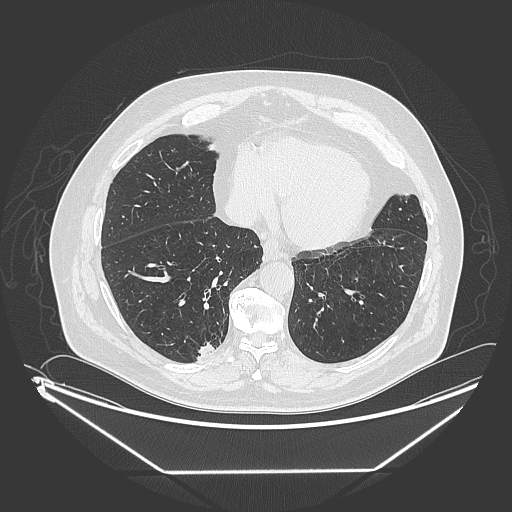

Thorax; CT image
{
  "lung_tumor": [
    "196:342:215:362"
  ]
}